CT. Liver. Field of view 432 mm wide, 1.50 mm slice spacing.

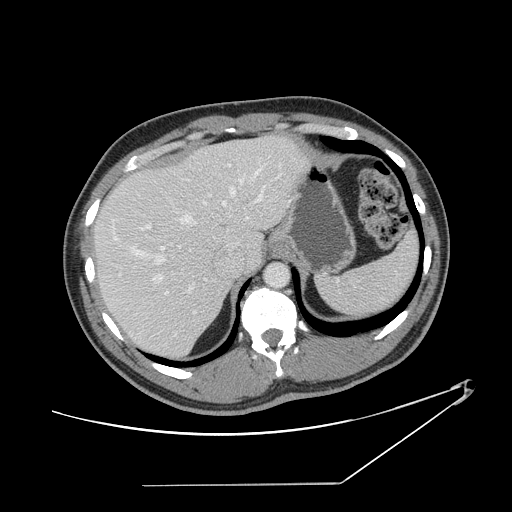

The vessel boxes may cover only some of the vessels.
Largest 15 of 27 hepatic vessel regions: bounding box rect(230, 188, 235, 198); rect(113, 219, 116, 226); rect(129, 246, 149, 256); rect(155, 255, 164, 263); rect(113, 235, 117, 239); rect(146, 224, 150, 228); rect(223, 201, 225, 205); rect(274, 172, 282, 179); rect(225, 164, 230, 166); rect(252, 166, 263, 179); rect(238, 175, 246, 183); rect(189, 283, 193, 290); rect(180, 215, 196, 224); rect(154, 274, 162, 281); rect(257, 185, 265, 201).